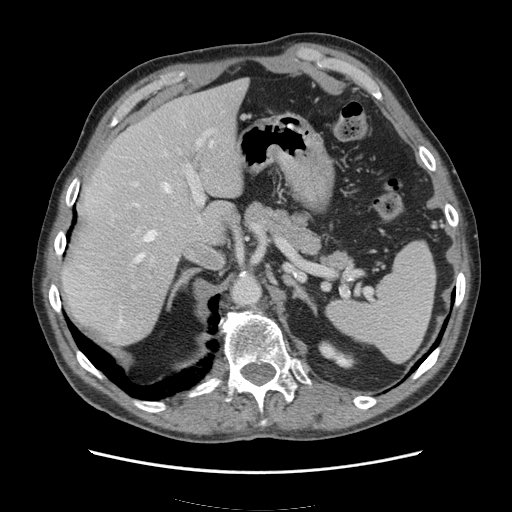 CT scan slice. Image size 512x512. Segmented structures:
* spleen: [326, 241, 435, 361]